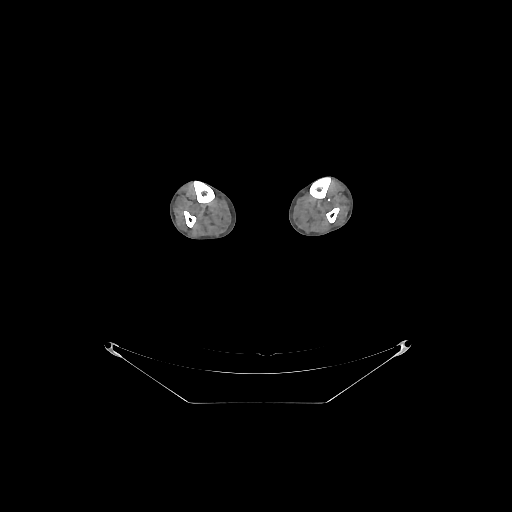

CT scan slice
Bone = (x1=193, y1=181, x2=214, y2=203), (x1=326, y1=208, x2=339, y2=222), (x1=184, y1=211, x2=195, y2=227), (x1=310, y1=177, x2=330, y2=198).